Brain. Slice 69/155.
FLAIR MR image.
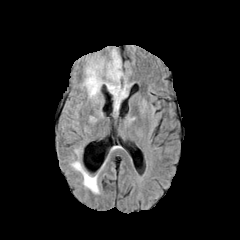
T1-weighted MRI.
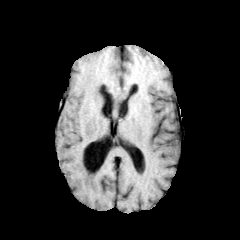
Post-contrast T1-weighted magnetic resonance.
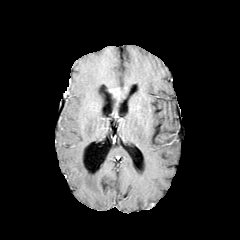
T2-weighted MR image.
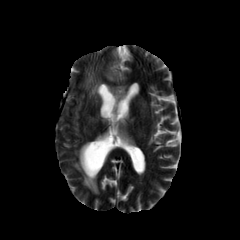
3 edema regions appear at x1=83, y1=50, x2=122, y2=98; x1=113, y1=85, x2=127, y2=112; x1=71, y1=148, x2=99, y2=194.